512x512; Computed tomography
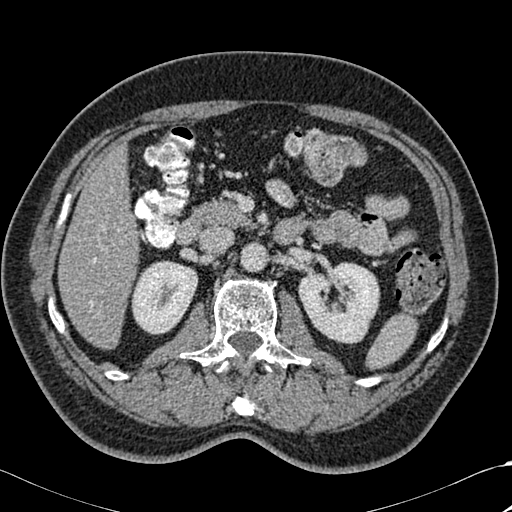
Segmented structures:
- kidney: (left=299, top=263, right=378, bottom=342), (left=133, top=262, right=197, bottom=333)
- bone: (left=428, top=322, right=446, bottom=350), (left=49, top=299, right=63, bottom=332), (left=357, top=377, right=378, bottom=386), (left=106, top=370, right=127, bottom=379), (left=181, top=279, right=309, bottom=371), (left=233, top=395, right=254, bottom=414)
- liver: (left=59, top=148, right=138, bottom=346)